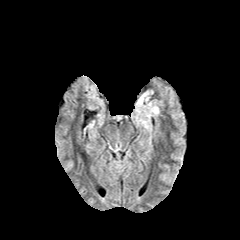
FLAIR MR image.
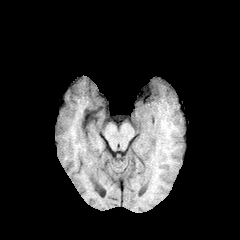
T1-weighted magnetic resonance.
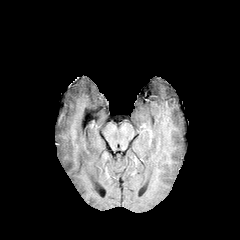
Same slice, post-contrast T1-weighted magnetic resonance.
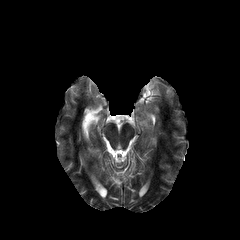
T2-weighted MR image.
Brain
<segmentation>
  <edema>(left=136, top=90, right=159, bottom=126)</edema>
</segmentation>